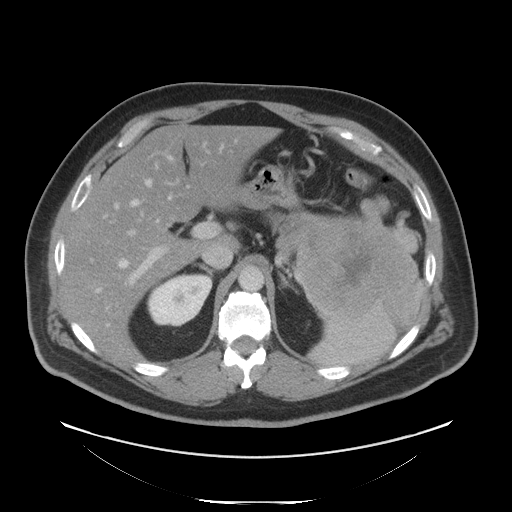

Abdomen | 512x512 px | CT slice

Pancreas at region(335, 209, 368, 223); region(375, 251, 423, 330); region(379, 203, 403, 232); region(270, 213, 289, 231).
Pancreatic tumor at region(278, 198, 418, 314).